240x240
FLAIR MRI.
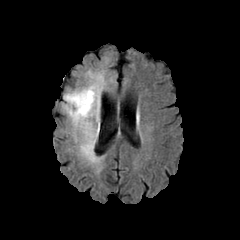
T1-weighted magnetic resonance.
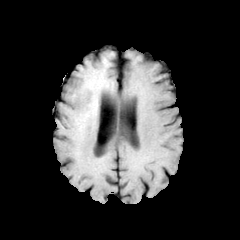
Post-contrast T1-weighted magnetic resonance.
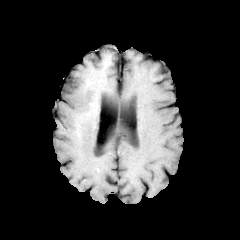
T2-weighted MRI.
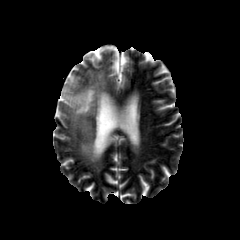
The non-enhancing tumor core is located at box=[76, 82, 103, 124]. 2 edema regions appear at box=[88, 71, 105, 85]; box=[64, 86, 100, 164].